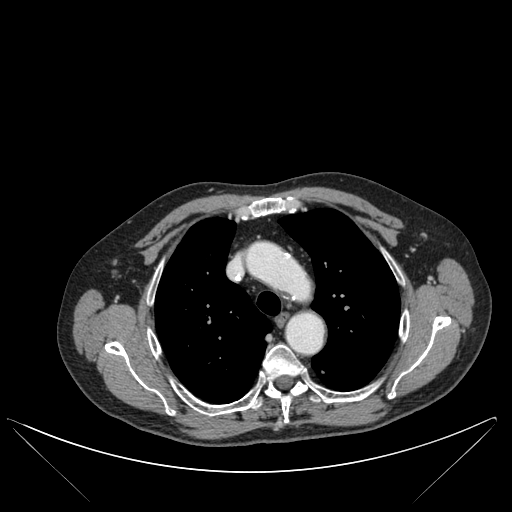

CT image
8 bone regions appear at box(388, 316, 450, 398); box(243, 197, 297, 219); box(399, 310, 409, 340); box(147, 329, 160, 357); box(105, 341, 175, 415); box(388, 255, 399, 278); box(171, 345, 376, 422); box(148, 263, 161, 304). 2 lung regions appear at box(155, 218, 280, 403); box(279, 209, 400, 390).